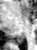
37x50 px, Magnetic resonance

Posterior hippocampus at <box>14,36,23,43</box>.